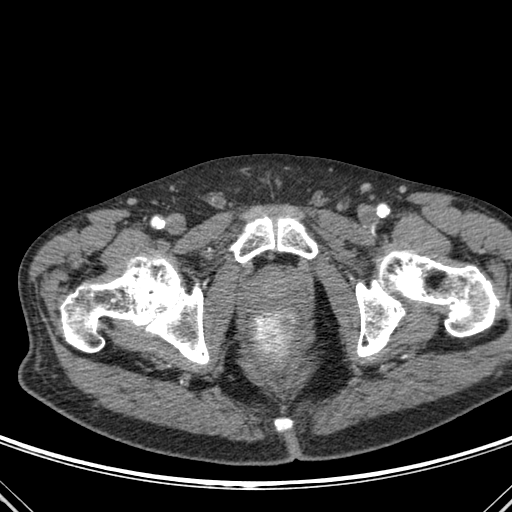 Image size 512x512 | CT slice
Segmented structures:
- bone: x1=275, y1=418, x2=291, y2=430; x1=356, y1=250, x2=499, y2=357; x1=60, y1=254, x2=209, y2=364; x1=230, y1=216, x2=318, y2=263